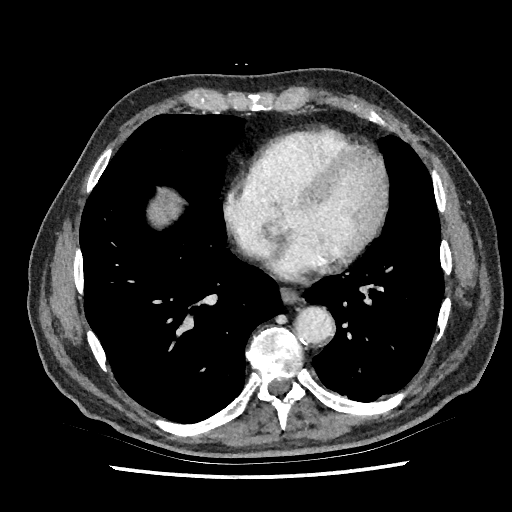

Image size 512x512. CT scan slice. {"liver": ["[150, 194, 178, 222]"], "focal_liver_lesion": ["[158, 193, 172, 207]"]}